CT scan slice. Chest. Image width 360 mm. 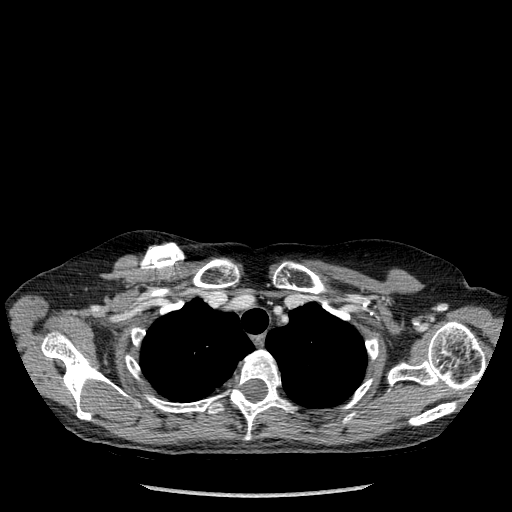

Lung at 265,302,367,408; 140,298,268,401.
Bone at 343,412,355,423; 41,331,127,420; 321,299,349,320; 365,337,378,359; 388,321,485,390; 130,327,145,346; 145,349,295,439; 155,298,183,314; 193,259,239,288; 344,379,372,408; 409,402,456,425; 273,262,326,293; 125,355,139,378.